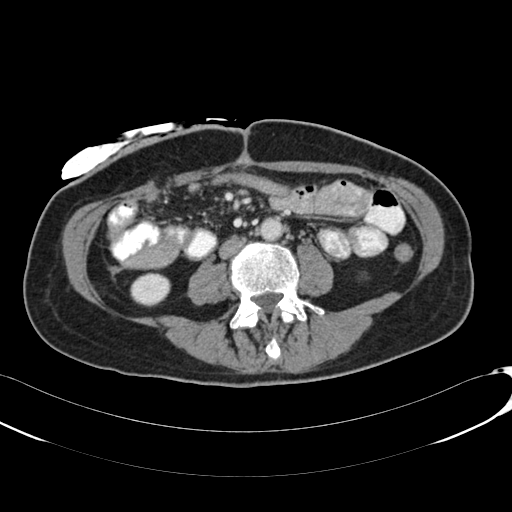

CT slice; 512x512; Abdomen
The kidney appears at box=[132, 274, 168, 303].